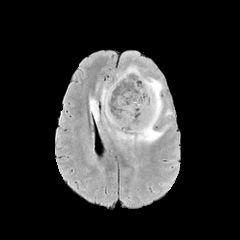
FLAIR magnetic resonance.
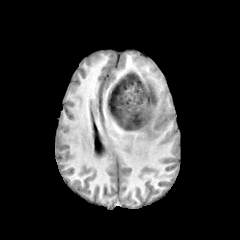
T1-weighted MR.
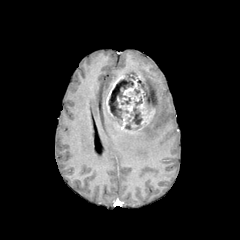
Post-contrast T1-weighted MRI.
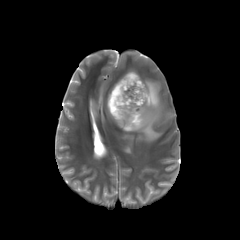
T2-weighted MRI of the same slice.
enhancing_tumor:
  - box(106, 75, 124, 116)
  - box(141, 110, 153, 123)
  - box(123, 80, 137, 96)
non-enhancing_tumor_core:
  - box(108, 74, 153, 129)
edema:
  - box(123, 66, 139, 75)
  - box(101, 86, 120, 127)
  - box(89, 98, 99, 125)
  - box(116, 78, 166, 145)